CT image; Abdomen
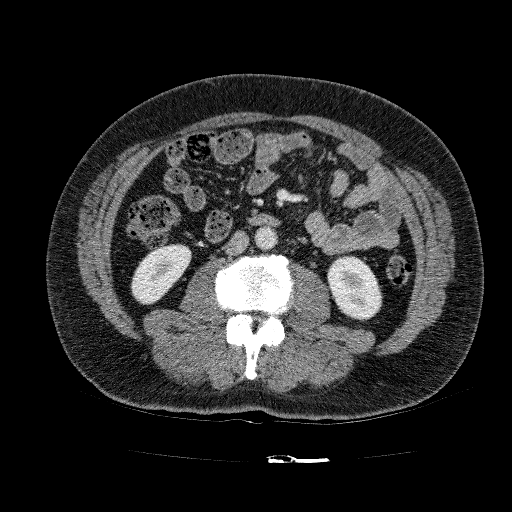 * kidney: bbox=[132, 245, 190, 303]; bbox=[328, 257, 381, 318]